512x512 | Image width 344 mm | Computed tomography | Slice 95 of 466

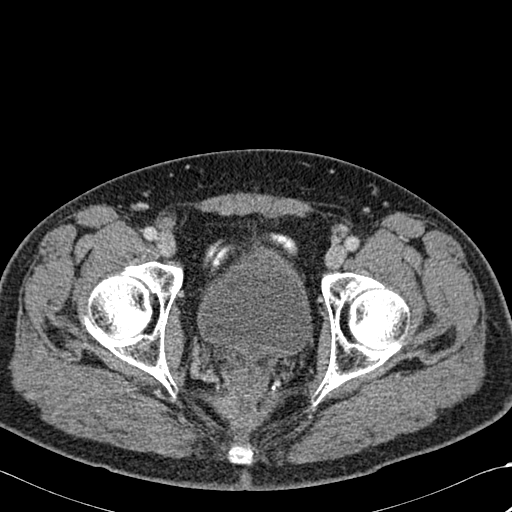
3 bone regions are bounded by {"x1": 318, "y1": 273, "x2": 408, "y2": 396}, {"x1": 230, "y1": 447, "x2": 252, "y2": 462}, {"x1": 84, "y1": 262, "x2": 182, "y2": 391}.